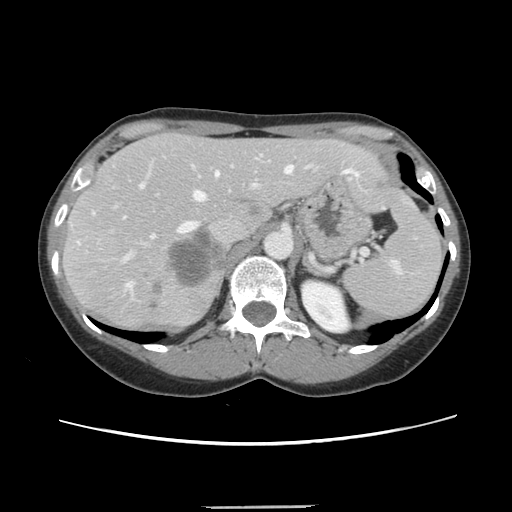

Abdomen. Computed tomography.
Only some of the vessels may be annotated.
<segmentation>
  <hepatic_vessel>(150, 234, 153, 237), (177, 221, 196, 232), (125, 283, 131, 290), (139, 183, 143, 187), (122, 254, 129, 262), (193, 191, 204, 200), (284, 164, 292, 173), (252, 184, 256, 187), (76, 240, 79, 243), (92, 212, 93, 213), (215, 171, 218, 175)</hepatic_vessel>
  <liver_tumor>(250, 207, 257, 214), (168, 238, 214, 286)</liver_tumor>
</segmentation>